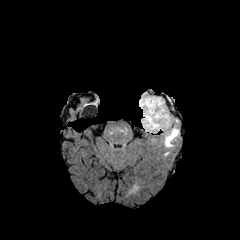
FLAIR magnetic resonance.
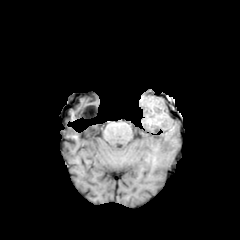
T1-weighted magnetic resonance.
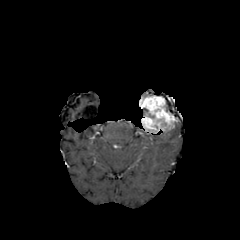
Post-contrast T1-weighted MR image.
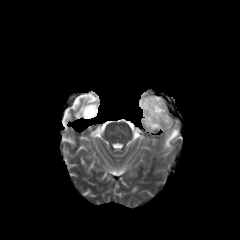
Same slice, T2-weighted magnetic resonance.
Edema: bbox=[163, 125, 178, 156].
Enhancing tumor: bbox=[139, 94, 177, 133].